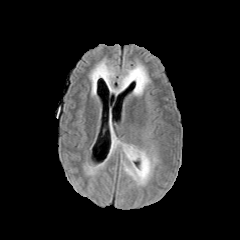
FLAIR MR.
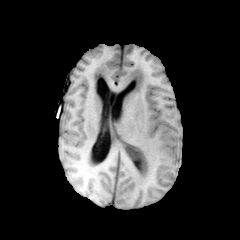
T1-weighted MRI.
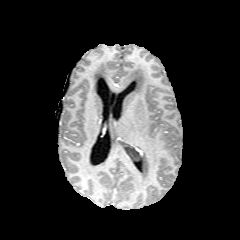
Post-contrast T1-weighted MR image.
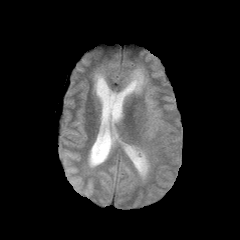
T2-weighted MR.
5 edema regions are located at bbox(121, 161, 145, 184); bbox(137, 126, 157, 181); bbox(92, 68, 108, 81); bbox(109, 126, 130, 156); bbox(112, 63, 149, 96). The non-enhancing tumor core lies within bbox(121, 144, 148, 177).